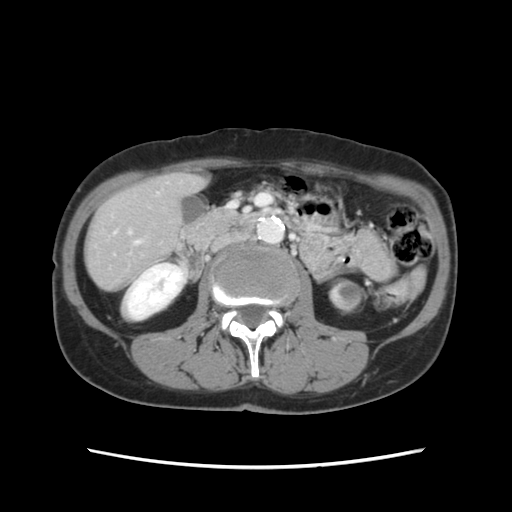 CT image
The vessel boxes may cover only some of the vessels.
- hepatic vessel: 128,231,130,233; 135,241,138,243